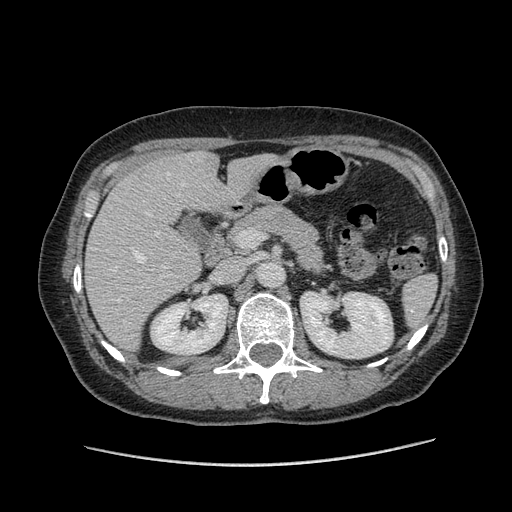 CT scan slice
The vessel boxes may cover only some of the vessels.
2 hepatic vessel regions are located at region(155, 232, 157, 235); region(147, 213, 148, 214).